Computed tomography. Field of view 386 mm wide, 1.50 mm slice spacing. Image size 512x512.

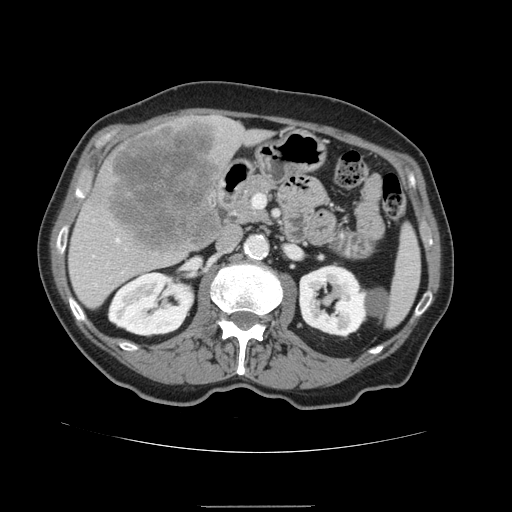

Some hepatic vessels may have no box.
{
  "liver_tumor": [
    "[109, 120, 220, 250]"
  ],
  "hepatic_vessel": [
    "[253, 198, 254, 205]",
    "[117, 238, 119, 241]"
  ]
}